Abdomen | CT image 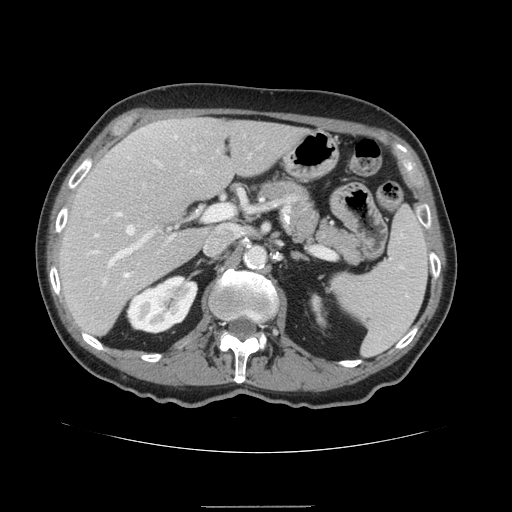
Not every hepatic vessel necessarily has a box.
hepatic_vessel:
  - (137,243,139,244)
  - (205,237,224,253)
  - (117,212,121,215)
  - (204,205,238,236)
  - (127,225,133,233)
  - (110,246,135,263)
  - (124,273,129,277)
  - (249,154,250,156)
  - (157,161,158,163)
  - (94,250,97,252)